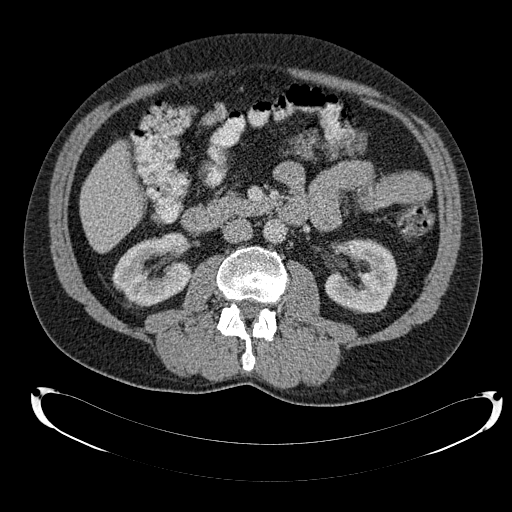

CT scan slice

The liver is at x1=81 y1=143 x2=142 y2=251. 2 kidney regions are bounded by x1=113 y1=234 x2=190 y2=305, x1=326 y1=240 x2=396 y2=311.